FLAIR MR.
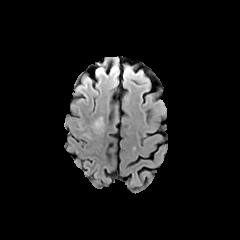
T1-weighted MRI.
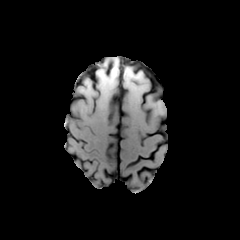
Post-contrast T1-weighted magnetic resonance.
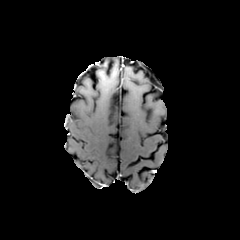
T2-weighted MRI.
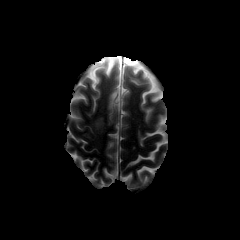
Edema = box(93, 118, 103, 128); box(96, 64, 117, 83).